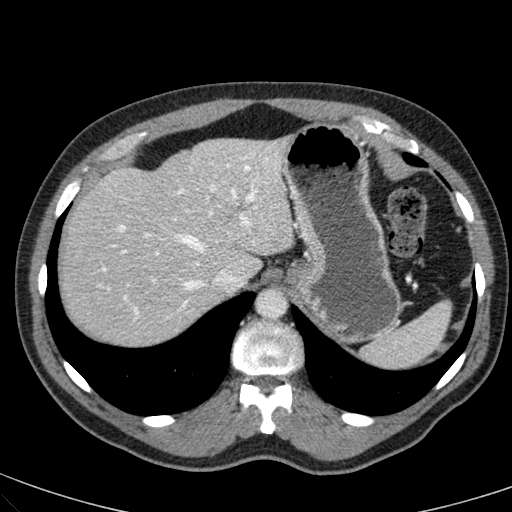 CT | 512x512 | Abdomen
liver:
  - region(62, 136, 292, 347)